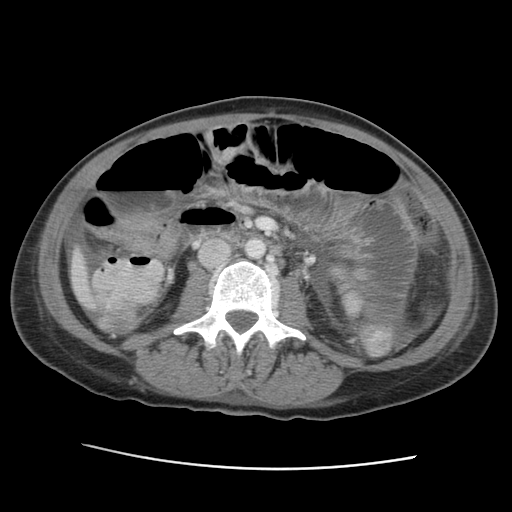 CT slice.

{
  "liver": [
    "71:250:92:306"
  ]
}